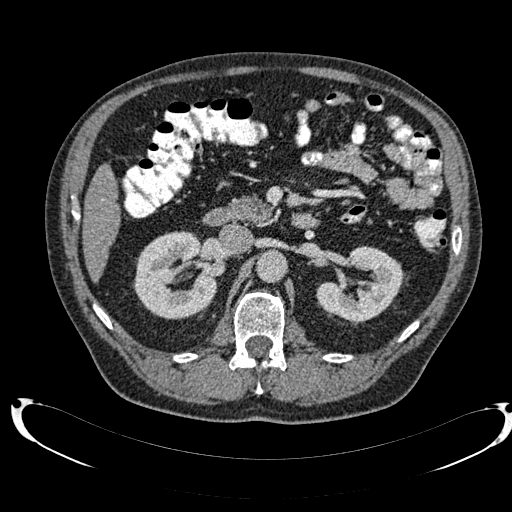

CT slice.
Kidney at <box>316,246,403,323</box>, <box>134,231,224,318</box>.
Liver at <box>82,164,118,280</box>.